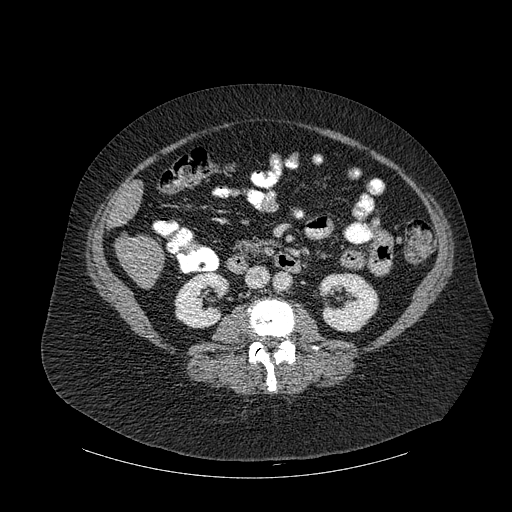 CT
kidney: bbox(175, 272, 227, 327); bbox(321, 274, 377, 331) | bone: bbox(248, 300, 295, 390) | liver: bbox(108, 181, 142, 227); bbox(115, 233, 165, 287)